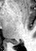 Hippocampus | MR
The posterior hippocampus is located at rect(8, 39, 18, 44).